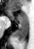
Magnetic resonance | Hippocampus

Anterior hippocampus: bbox=[16, 14, 27, 20]; bbox=[7, 10, 13, 19].
Posterior hippocampus: bbox=[16, 21, 27, 40].